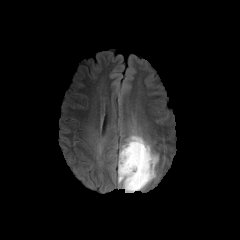
FLAIR MRI.
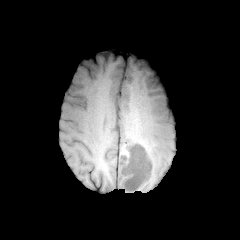
T1-weighted MR of the same slice.
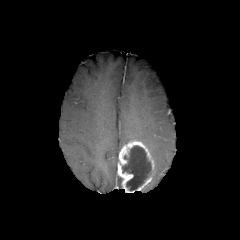
Post-contrast T1-weighted MRI of the same slice.
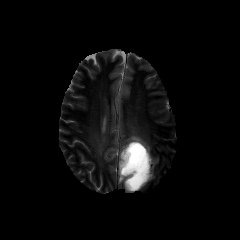
Same slice, T2-weighted MR image.
Image size 240x240.
Annotated regions:
• edema: rect(118, 127, 159, 180)
• non-enhancing tumor core: rect(122, 145, 151, 190)
• enhancing tumor: rect(118, 140, 154, 192)